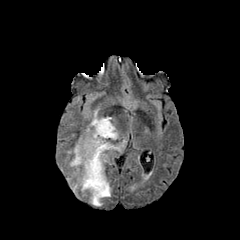
FLAIR magnetic resonance.
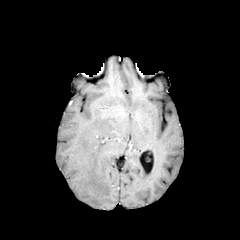
T1-weighted magnetic resonance of the same slice.
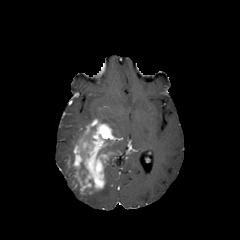
Post-contrast T1-weighted MRI.
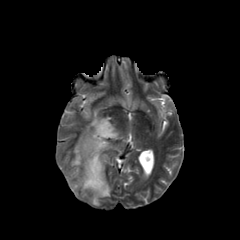
T2-weighted MR image.
Image size 240x240
Edema: bounding box left=82, top=174, right=111, bottom=206; left=108, top=138, right=127, bottom=152; left=91, top=108, right=119, bottom=137; left=66, top=164, right=79, bottom=196.
Non-enhancing tumor core: bounding box left=79, top=162, right=87, bottom=184.
Enhancing tumor: bounding box left=73, top=119, right=120, bottom=192.